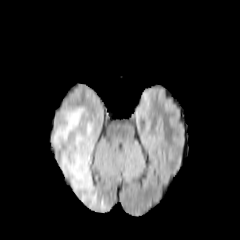
FLAIR MRI.
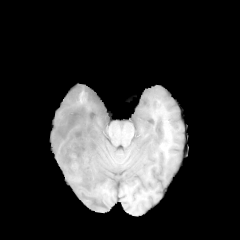
T1-weighted MRI.
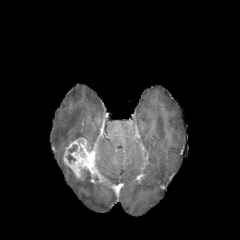
Post-contrast T1-weighted MR.
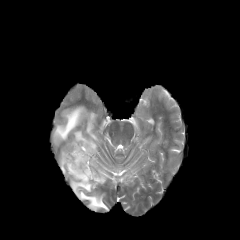
T2-weighted magnetic resonance.
Annotated regions:
* enhancing tumor: l=63, t=137, r=101, b=181
* edema: l=52, t=106, r=106, b=209; l=86, t=119, r=94, b=137; l=73, t=131, r=84, b=138
* non-enhancing tumor core: l=66, t=153, r=76, b=162; l=78, t=169, r=88, b=179